Slice 284 of 826, Computed tomography, Image width 381 mm, Image size 512x512 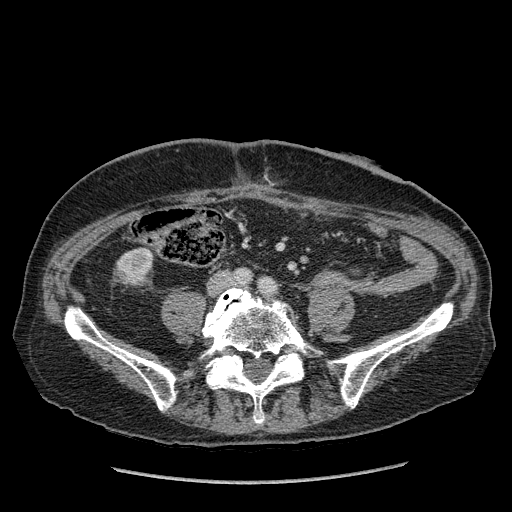

<segmentation>
  <kidney>(117,248,152,283)</kidney>
</segmentation>